FLAIR MR image.
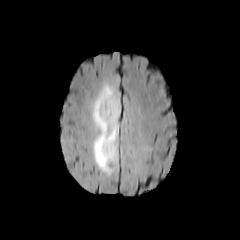
T1-weighted MR image.
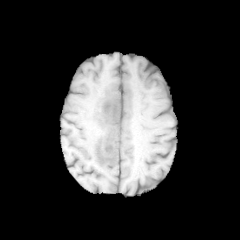
Post-contrast T1-weighted MRI.
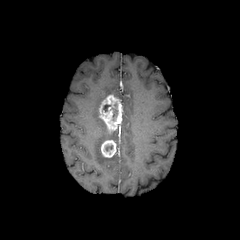
T2-weighted MR.
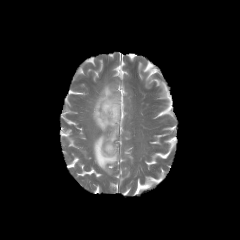
Head
<segmentation>
  <non-enhancing_tumor_core>102 103 111 112, 110 108 117 120</non-enhancing_tumor_core>
  <edema>92 84 119 175</edema>
  <enhancing_tumor>101 140 116 158, 99 95 122 134</enhancing_tumor>
</segmentation>